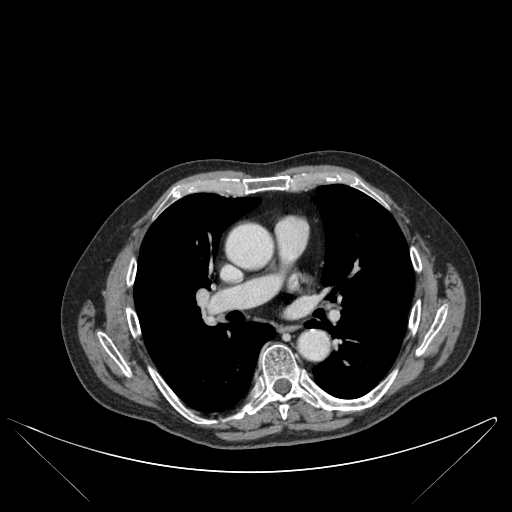 Computed tomography, 512x512

bone:
  - [353, 178, 379, 199]
  - [126, 259, 136, 285]
  - [126, 308, 140, 336]
  - [416, 306, 447, 355]
  - [172, 190, 179, 197]
  - [98, 332, 131, 376]
  - [233, 175, 292, 193]
  - [149, 368, 215, 423]
  - [230, 345, 396, 418]
  - [409, 300, 420, 333]
  - [410, 247, 421, 270]
lung:
  - [304, 184, 413, 398]
  - [134, 193, 275, 412]